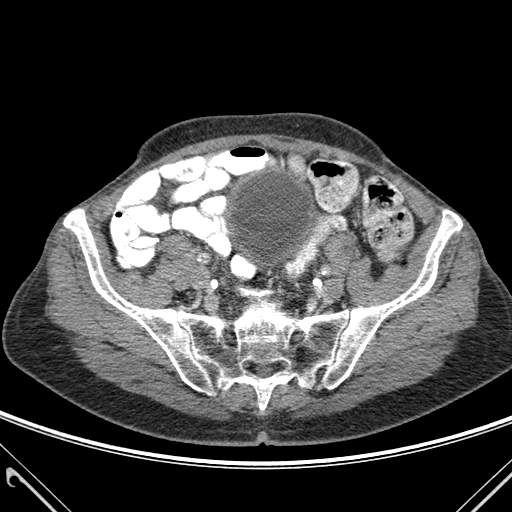 CT scan slice

Annotated regions:
- bone: 63, 209, 462, 409; 240, 288, 270, 296